Abdomen. Field of view 335x335 mm. CT.
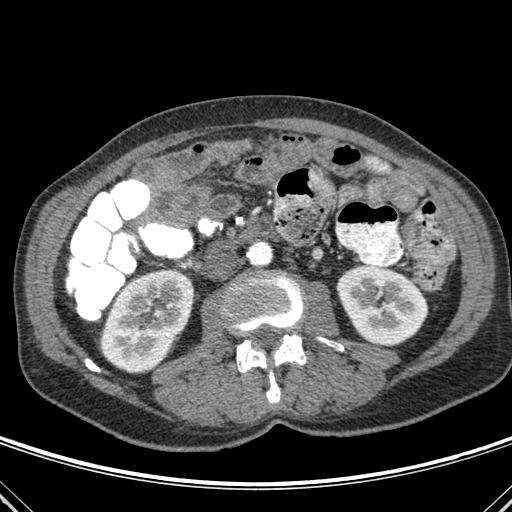
{
  "bone": [
    "l=85, t=358, r=99, b=371",
    "l=225, t=271, r=306, b=403",
    "l=236, t=217, r=243, b=224",
    "l=317, t=337, r=343, b=351"
  ],
  "kidney": [
    "l=101, t=274, r=192, b=371",
    "l=338, t=265, r=426, b=344"
  ]
}